FLAIR MR image.
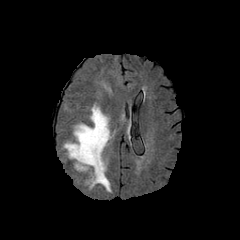
T1-weighted MR.
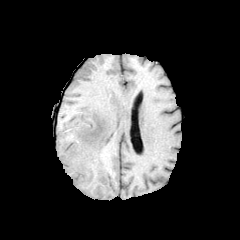
Post-contrast T1-weighted magnetic resonance.
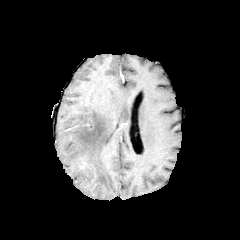
T2-weighted magnetic resonance.
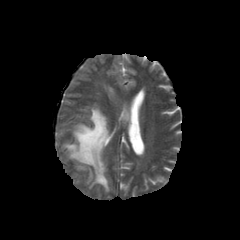
Edema = region(62, 104, 113, 191).